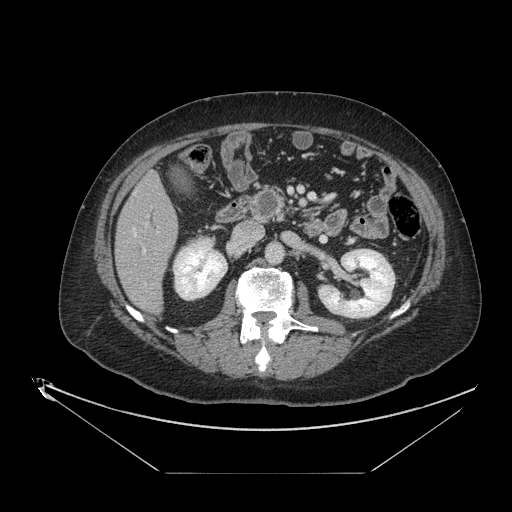

CT scan slice.

The pancreas lies within (251,186,288,221). The pancreatic tumor is bounded by (259,193,278,216).